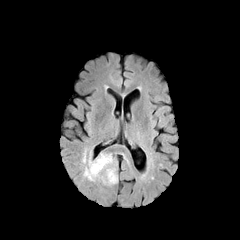
FLAIR MR.
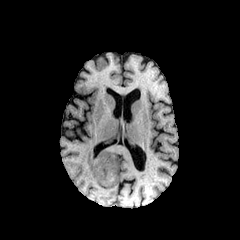
Same slice, T1-weighted MRI.
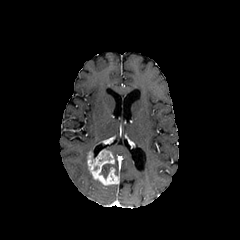
Post-contrast T1-weighted magnetic resonance.
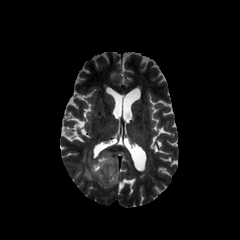
Same slice, T2-weighted MR image.
240x240.
Edema — (80,147,96,181).
Enhancing tumor — (86,150,119,185).